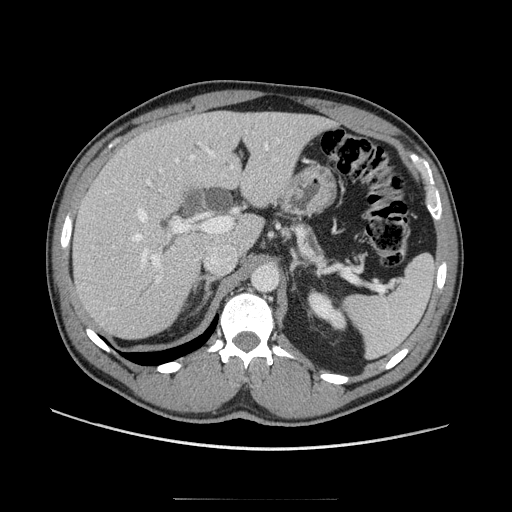

Abdomen. Computed tomography.

Pancreas: x1=297 y1=221 x2=330 y2=263.